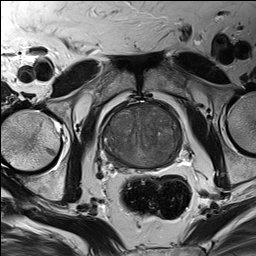
T2-weighted MR image.
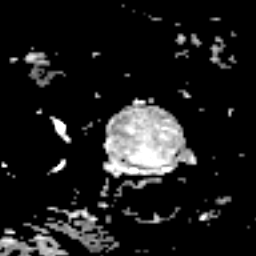
ADC MR image.
Pelvis
prostate: 104:106:179:167